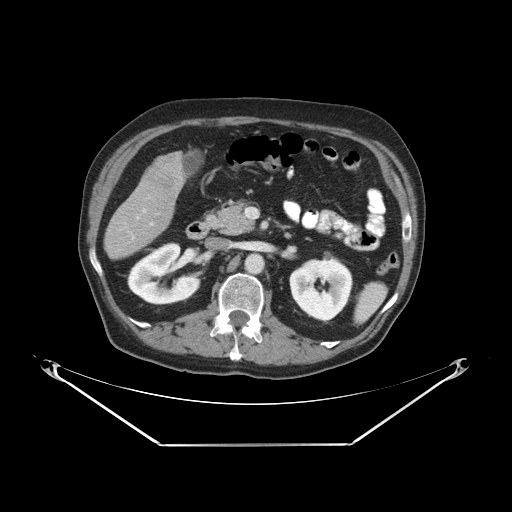 Abdomen. Computed tomography.

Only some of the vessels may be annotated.
<segmentation>
  <liver_tumor>bbox(146, 156, 182, 198)</liver_tumor>
  <hepatic_vessel>bbox(132, 235, 134, 239); bbox(122, 223, 126, 228); bbox(136, 215, 139, 219); bbox(142, 208, 145, 212)</hepatic_vessel>
</segmentation>